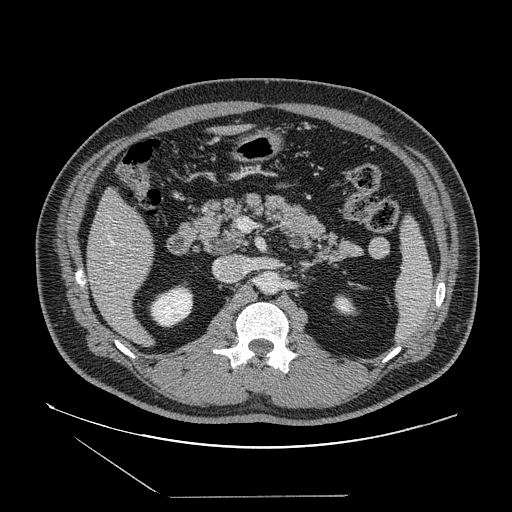

Computed tomography

The pancreatic tumor is bounded by 208:235:235:254. The pancreas appears at 192:192:363:263.